240x240 px; Head; Image width 240 mm
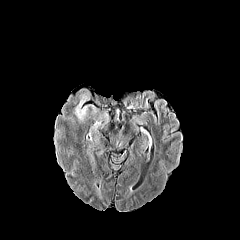
FLAIR MRI.
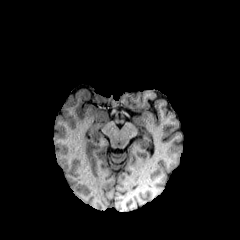
Same slice, T1-weighted MRI.
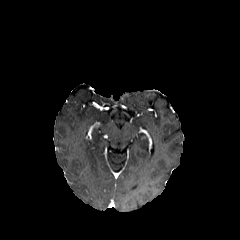
Post-contrast T1-weighted MR image of the same slice.
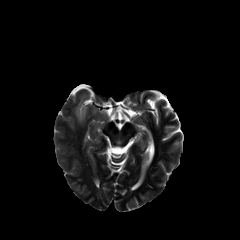
Same slice, T2-weighted MRI.
Edema: (77,100,86,117).